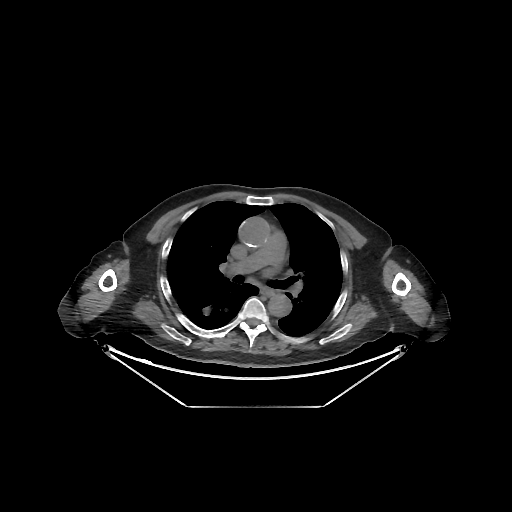 Thorax, CT scan slice
11 bone regions are bounded by (246,196,272,204), (98,269,116,291), (341,255,347,269), (282,335,306,342), (392,272,410,295), (162,240,170,256), (333,292,346,316), (160,277,170,299), (162,324,191,344), (177,298,270,346), (319,324,351,343). The lung is located at (166,201,342,336).